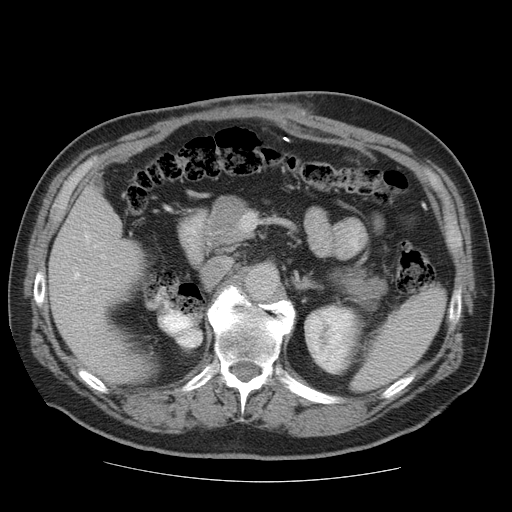
Image size 512x512; CT scan slice; Liver
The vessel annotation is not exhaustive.
Annotated regions:
• hepatic vessel: bbox(73, 322, 80, 327); bbox(93, 332, 95, 334); bbox(99, 274, 102, 275); bbox(85, 231, 89, 249); bbox(82, 285, 88, 292); bbox(90, 337, 96, 341); bbox(89, 326, 96, 328); bbox(74, 273, 79, 278); bbox(94, 245, 96, 247); bbox(86, 277, 88, 280); bbox(84, 225, 86, 227); bbox(88, 318, 91, 319)